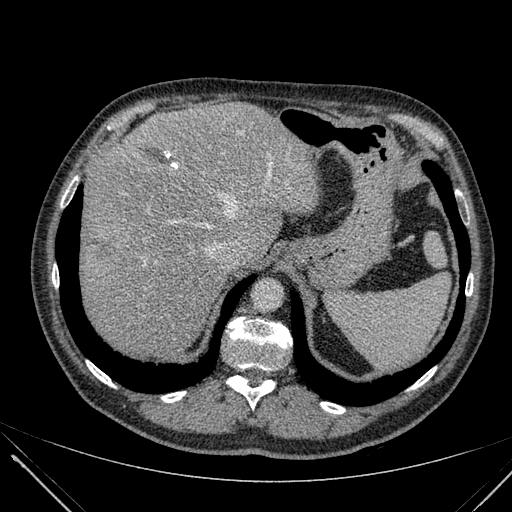
Image size 512x512. Computed tomography.
2 hepatic lesion regions are located at (left=145, top=147, right=176, bottom=164), (left=98, top=240, right=110, bottom=256). The liver lies within (left=80, top=103, right=319, bottom=358).